Computed tomography. Field of view 450x450 mm. Slice 62 of 105.

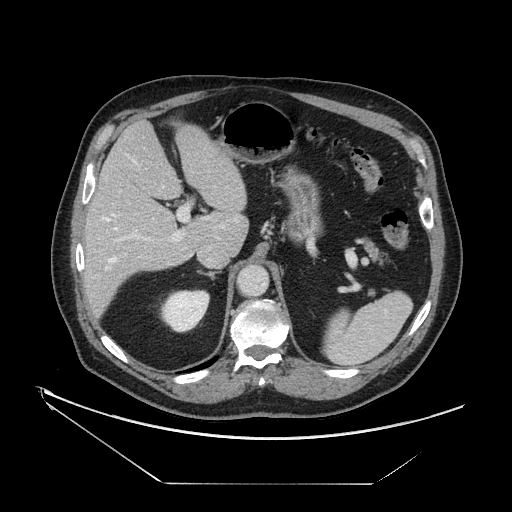
Annotated regions:
* pancreas: (363,239,381,261)